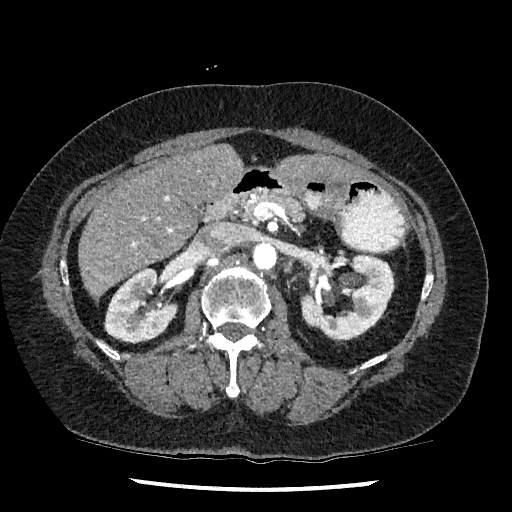 Abdomen; CT slice
2 liver regions are located at 78, 145, 243, 297; 277, 156, 368, 183. 2 kidney regions are located at 302, 255, 393, 339; 105, 261, 187, 342.